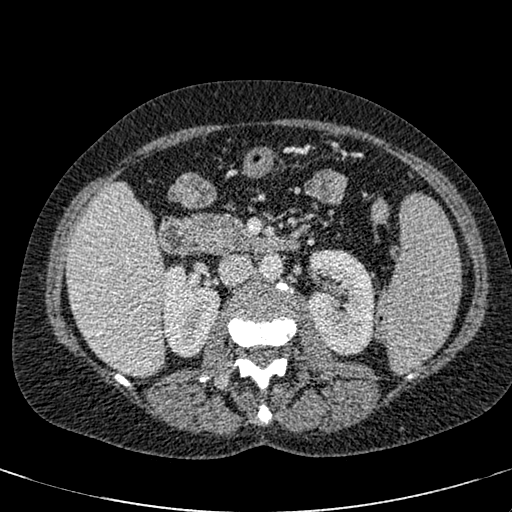 CT
The liver appears at x1=65, y1=183, x2=164, y2=376. 2 kidney regions appear at x1=163, y1=266, x2=219, y2=355; x1=308, y1=250, x2=373, y2=354.